CT scan slice | Field of view 339x339 mm | Liver

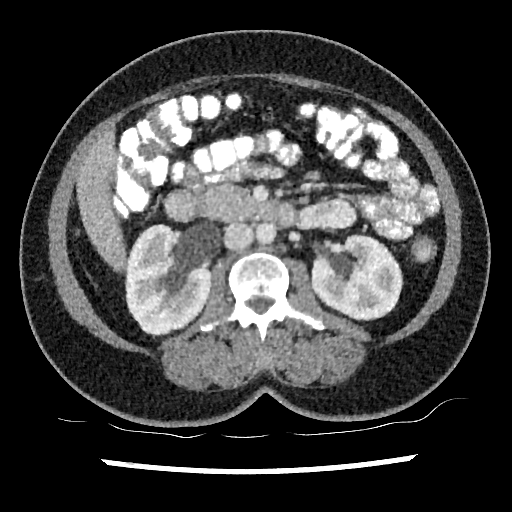

Kidney: bounding box <bbox>312, 236, 401, 318</bbox>, <bbox>126, 225, 210, 334</bbox>.
Liver: bounding box <bbox>77, 132, 124, 268</bbox>.